Liver, 512x512 px, CT image, Slice index 38
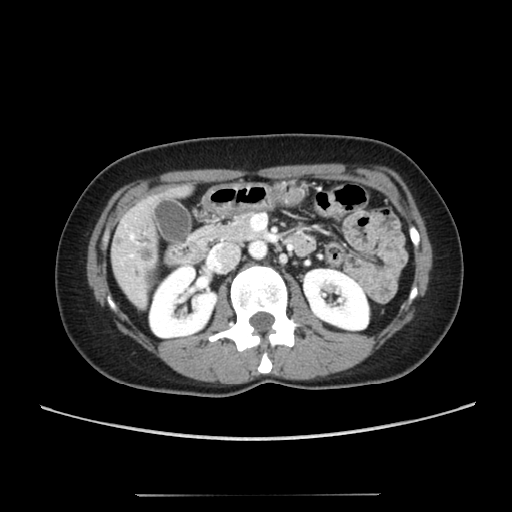

2 kidney regions are bounded by (304, 269, 368, 329), (150, 267, 215, 337). 2 focal liver lesion regions are bounded by (142, 265, 153, 288), (136, 247, 153, 261). The liver is at (110, 184, 195, 309).